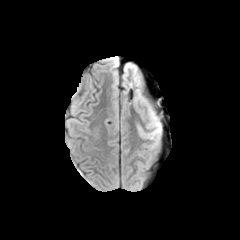
FLAIR magnetic resonance.
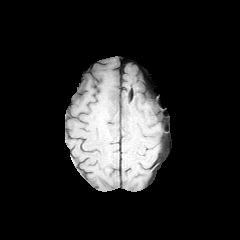
T1-weighted MRI.
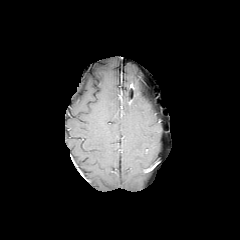
Same slice, post-contrast T1-weighted MR.
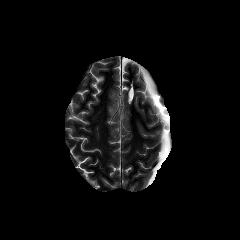
T2-weighted MR image.
Head
The edema is at box=[142, 99, 161, 147].